Thorax; 512x512; Computed tomography 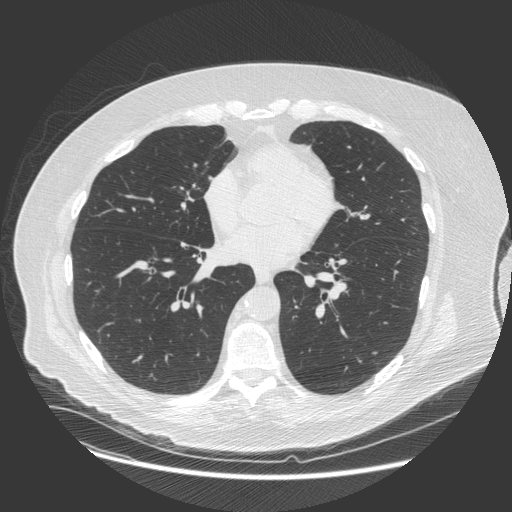
lung_tumor:
  - (108,265,122,274)